Brain
FLAIR MR image.
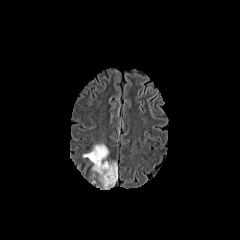
T1-weighted magnetic resonance.
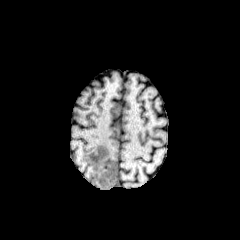
Post-contrast T1-weighted MR image.
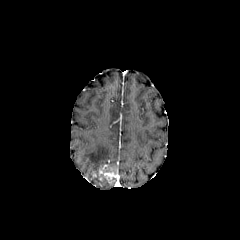
T2-weighted MRI.
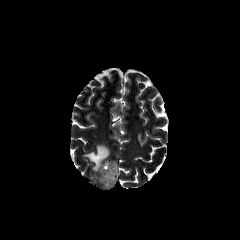
Edema — region(83, 144, 109, 170).
Enhancing tumor — region(99, 164, 117, 182).
Non-enhancing tumor core — region(92, 171, 116, 189).